Image width 240 mm | Brain
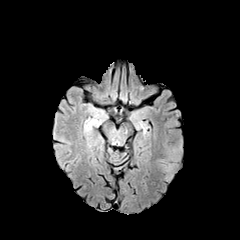
FLAIR MRI.
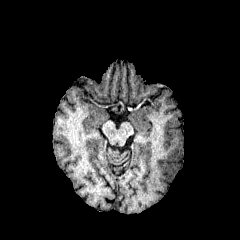
T1-weighted MR image of the same slice.
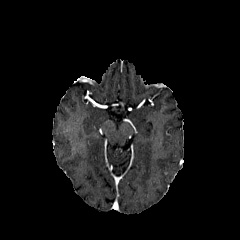
Post-contrast T1-weighted MR image.
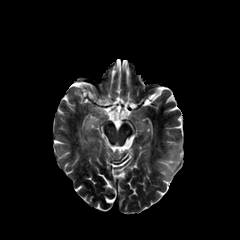
T2-weighted magnetic resonance.
edema: bbox(158, 159, 178, 180); bbox(163, 140, 182, 161)